Slice index 71, Image width 240 mm, Brain
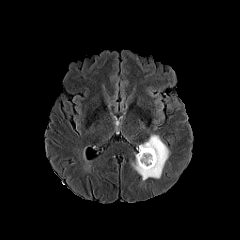
FLAIR MR.
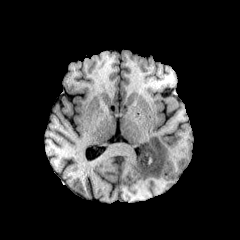
T1-weighted MR.
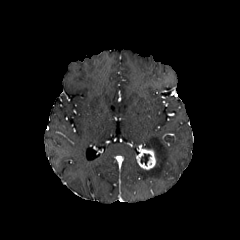
Post-contrast T1-weighted MR of the same slice.
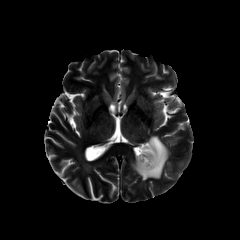
T2-weighted MRI.
non-enhancing tumor core: <box>139,153,152,166</box> | edema: <box>132,135,168,180</box> | enhancing tumor: <box>136,149,155,169</box>